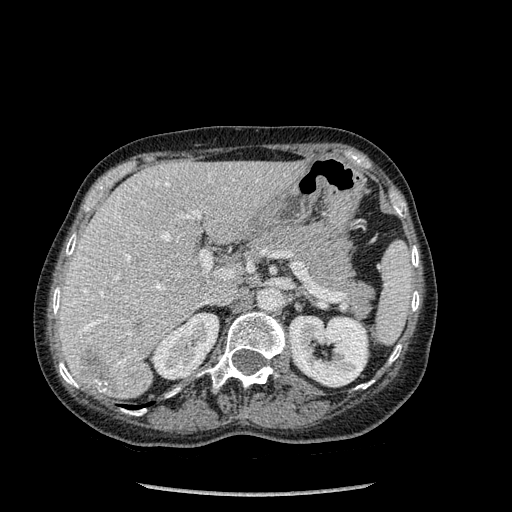
CT image
2 kidney regions appear at <bbox>289, 316, 367, 386</bbox>, <bbox>153, 313, 218, 379</bbox>. The liver is located at <bbox>59, 161, 304, 398</bbox>. The focal liver lesion is bounded by <bbox>81, 350, 117, 391</bbox>. 11 bone regions are bounded by <bbox>411, 291, 419, 311</bbox>, <bbox>389, 344, 401, 362</bbox>, <bbox>410, 246, 418, 266</bbox>, <bbox>198, 312, 285, 391</bbox>, <bbox>66, 233, 76, 255</bbox>, <bbox>121, 408, 146, 415</bbox>, <bbox>59, 362, 78, 387</bbox>, <bbox>355, 380, 374, 389</bbox>, <bbox>165, 387, 180, 397</bbox>, <bbox>52, 287, 62, 314</bbox>, <bbox>393, 199, 406, 217</bbox>.